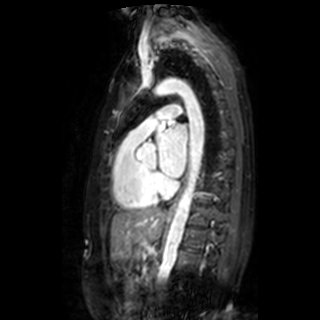
MRI, Heart
{
  "left_atrium": [
    "156:125:186:177"
  ]
}